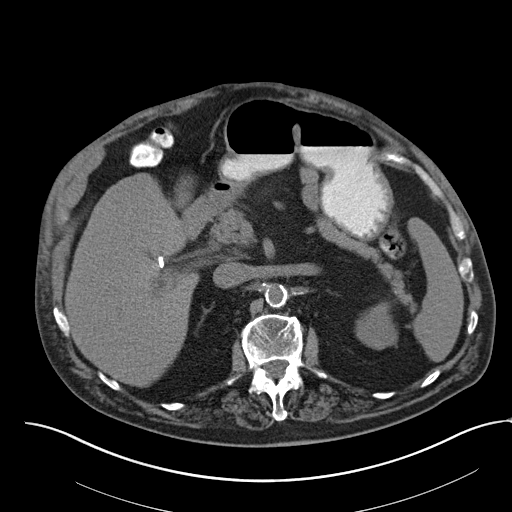
Computed tomography, Abdomen
spleen: left=411, top=222, right=462, bottom=359